Field of view 240x240 mm | Image size 240x240
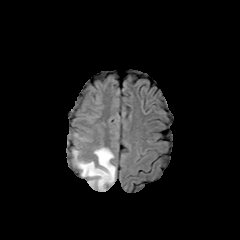
FLAIR MRI.
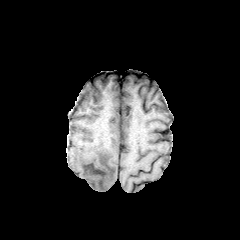
T1-weighted MRI.
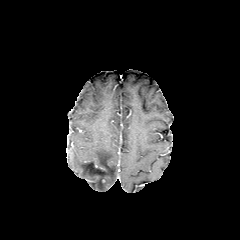
Post-contrast T1-weighted MR image of the same slice.
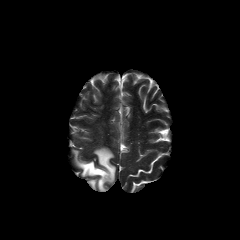
Same slice, T2-weighted MR image.
{
  "edema": [
    "left=73, top=146, right=116, bottom=191"
  ],
  "non-enhancing_tumor_core": [
    "left=83, top=162, right=107, bottom=187"
  ]
}